Slice 33 of 105 | CT image | 512x512 px
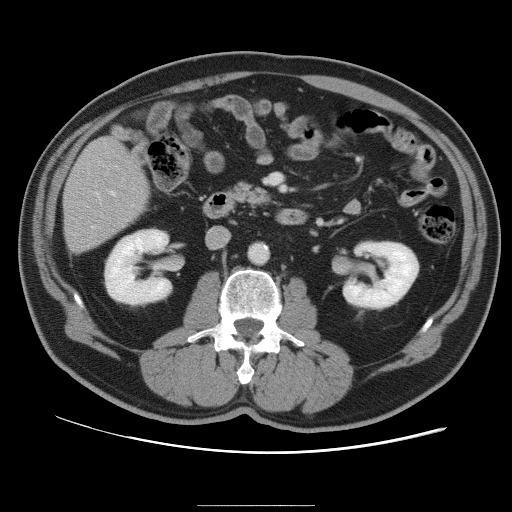 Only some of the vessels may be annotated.
- hepatic vessel: <bbox>95, 192, 100, 199</bbox>, <bbox>91, 226, 96, 227</bbox>, <bbox>110, 191, 115, 195</bbox>